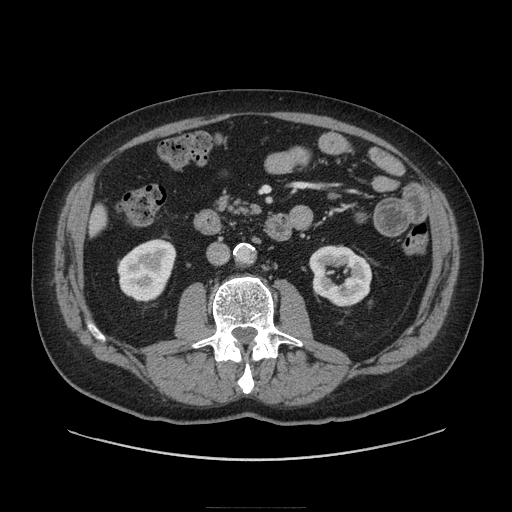

512x512 px, CT slice

The pancreas is located at 214,194,262,221.